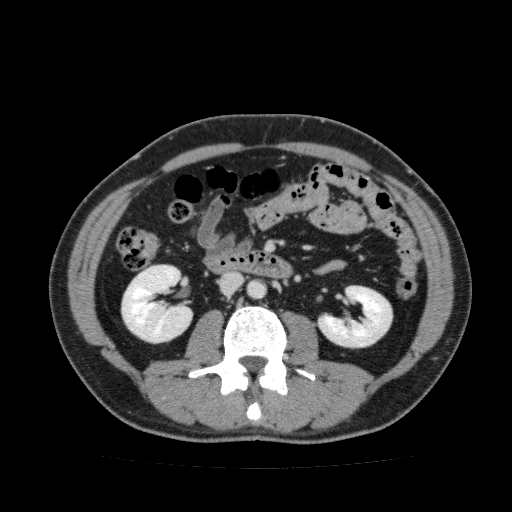 CT image
Kidney — (x1=122, y1=265, x2=192, y2=342), (x1=318, y1=286, x2=392, y2=347).